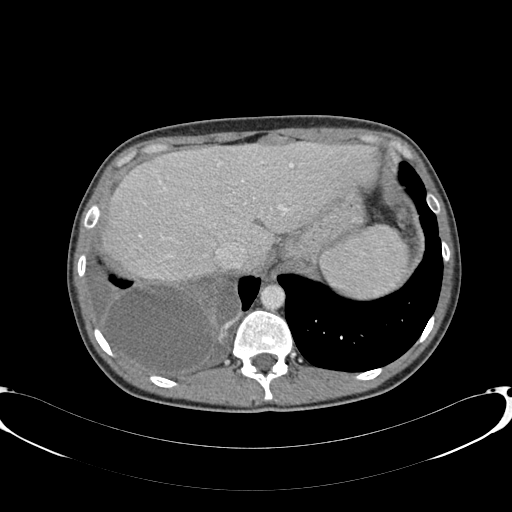
Image size 512x512; CT
The liver is at rect(104, 142, 378, 280).